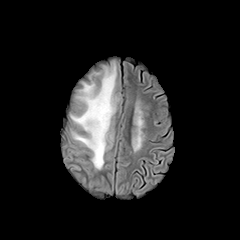
FLAIR MR.
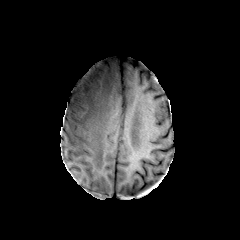
T1-weighted MR.
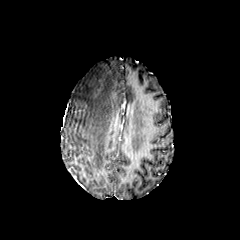
Post-contrast T1-weighted MR of the same slice.
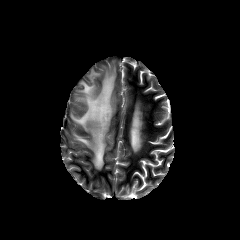
T2-weighted MRI of the same slice.
Edema — left=72, top=63, right=117, bottom=169.